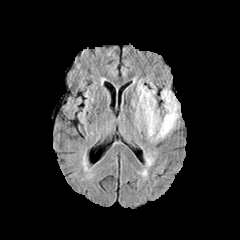
FLAIR MRI.
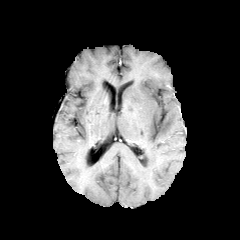
T1-weighted MR.
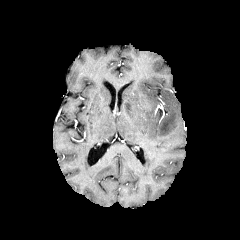
Post-contrast T1-weighted MR.
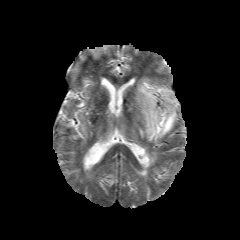
T2-weighted magnetic resonance.
240x240
edema: x1=135 y1=79 x2=179 y2=139